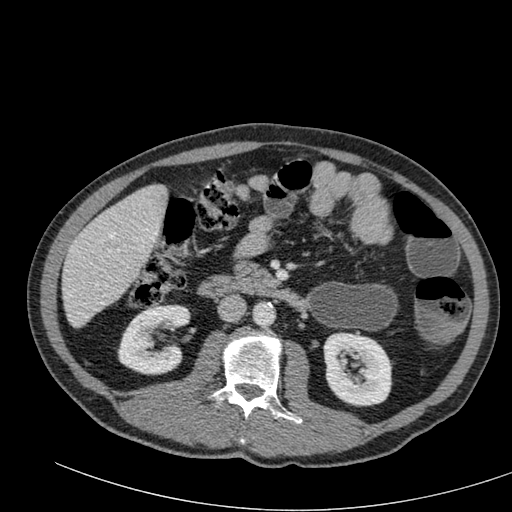

CT
kidney: (324, 334, 390, 404), (119, 306, 189, 373) | liver: (62, 185, 166, 326)